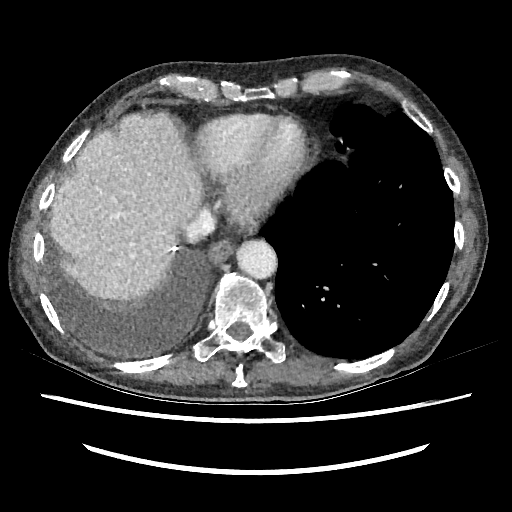

Abdomen; Computed tomography
Segmented structures:
* liver: {"x1": 50, "y1": 114, "x2": 202, "y2": 298}